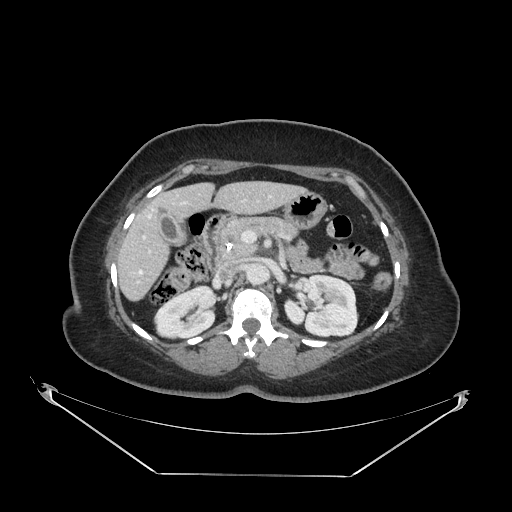

Computed tomography.

Pancreas — 218,218,298,260.
Pancreatic tumor — 226,232,237,243.